Field of view 389 mm wide, 5.00 mm slice spacing, CT, Abdomen, 512x512 px 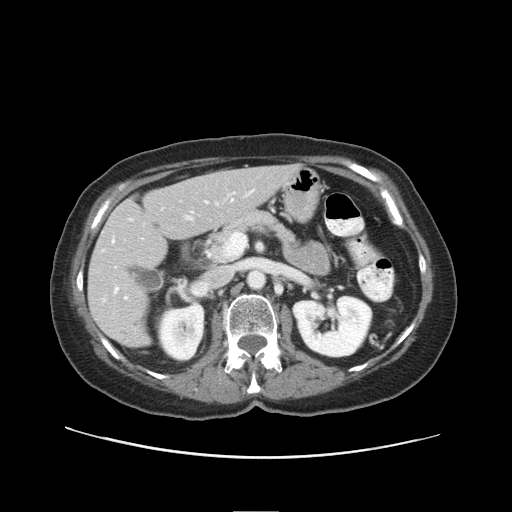
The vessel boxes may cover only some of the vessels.
Hepatic vessel = 185,212,193,220; 103,250,104,252; 114,288,118,293; 125,297,128,299; 205,201,207,203; 112,238,115,243; 216,203,218,205; 246,190,254,195; 227,193,234,201.